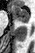 MRI slice

Annotated regions:
• anterior hippocampus: <box>11,6,28,22</box>